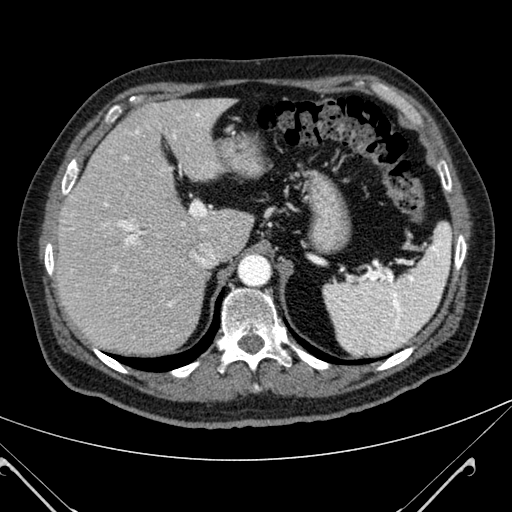

CT scan slice. Image size 512x512.
liver:
  - box=[56, 96, 251, 357]